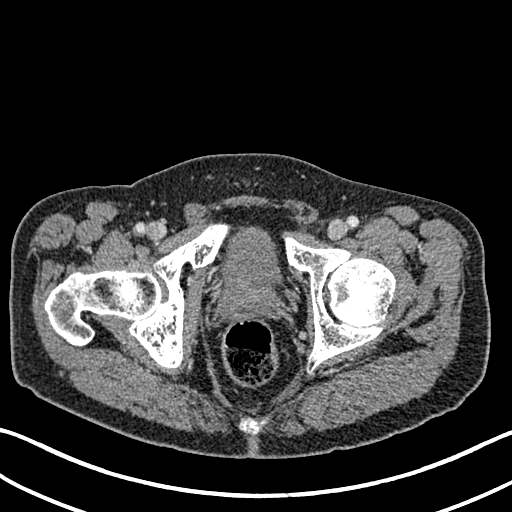

512x512 px. CT scan slice.
<segmentation>
  <urinary_bladder>bbox(219, 231, 282, 285)</urinary_bladder>
</segmentation>